FLAIR magnetic resonance.
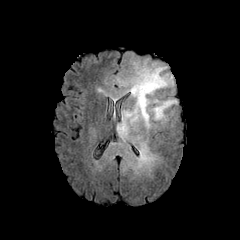
T1-weighted MRI.
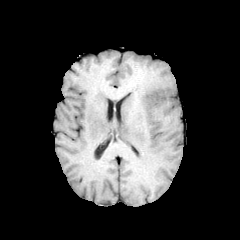
Post-contrast T1-weighted MR image.
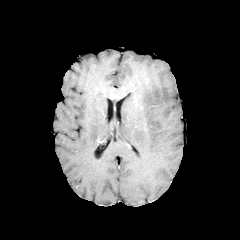
T2-weighted MR image.
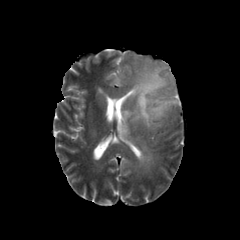
Image size 240x240
non-enhancing_tumor_core:
  - (left=127, top=68, right=150, bottom=119)
edema:
  - (left=139, top=144, right=150, bottom=163)
  - (left=113, top=62, right=178, bottom=140)